FLAIR magnetic resonance.
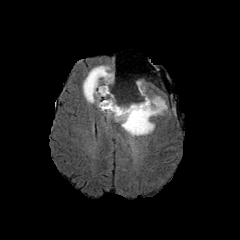
T1-weighted MR.
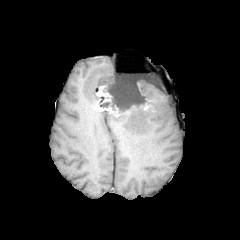
Post-contrast T1-weighted magnetic resonance.
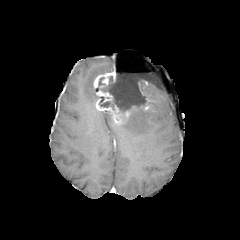
T2-weighted MRI.
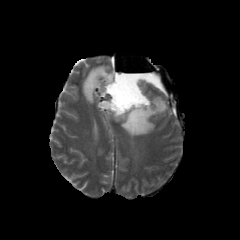
240x240, Brain
2 edema regions appear at (112,79,167,137), (82,64,113,103). 3 enhancing tumor regions appear at (96,101,121,119), (94,71,113,88), (96,90,112,101). The non-enhancing tumor core is bounded by (95,78,147,121).